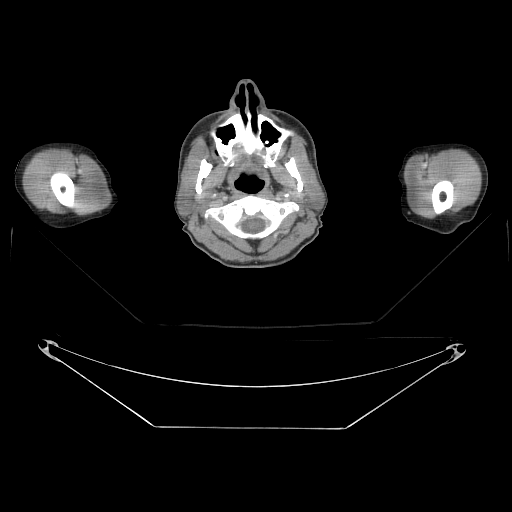
CT slice.

6 bone regions are located at (x1=209, y1=196, x2=298, y2=238), (x1=50, y1=172, x2=74, y2=207), (x1=195, y1=159, x2=211, y2=194), (x1=432, y1=180, x2=453, y2=213), (x1=215, y1=112, x2=285, y2=166), (x1=285, y1=157, x2=302, y2=191).